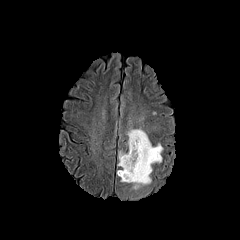
FLAIR magnetic resonance.
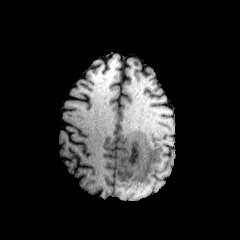
T1-weighted magnetic resonance.
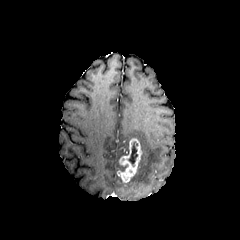
Post-contrast T1-weighted MRI.
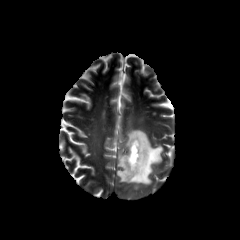
T2-weighted MR image of the same slice.
The edema is bounded by (119, 129, 163, 198). The non-enhancing tumor core lies within (126, 142, 137, 164). The enhancing tumor lies within (116, 138, 142, 182).